FLAIR MR image.
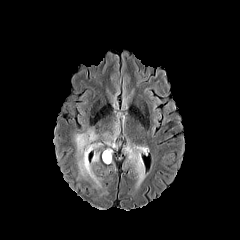
T1-weighted MRI.
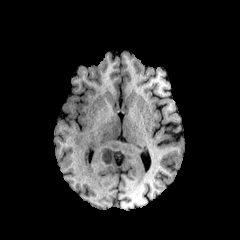
Post-contrast T1-weighted MR.
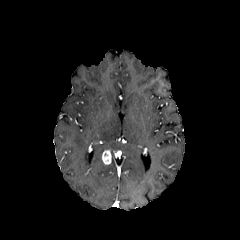
T2-weighted MR.
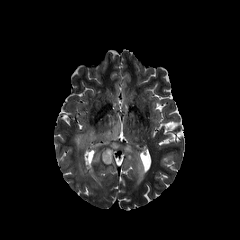
240x240 px. Brain.
edema: <bbox>91, 150, 99, 162</bbox>, <bbox>123, 145, 144, 178</bbox>, <bbox>85, 170, 100, 187</bbox>, <bbox>75, 131, 96, 175</bbox> | enhancing tumor: <bbox>102, 149, 111, 164</bbox>